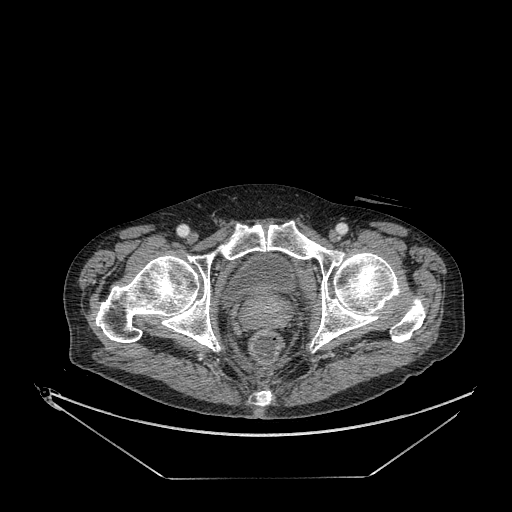
512x512 px, Lower abdomen, Computed tomography
Urinary bladder — [221,252,295,307].